CT

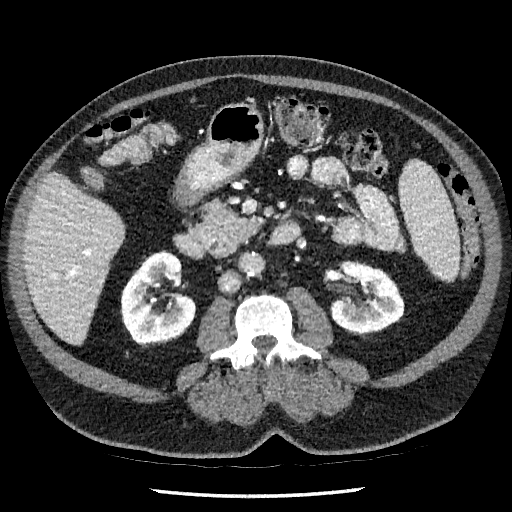
2 liver regions are bounded by (x1=100, y1=137, x2=143, y2=164), (x1=24, y1=174, x2=124, y2=344). 3 kidney regions are located at (x1=122, y1=252, x2=194, y2=343), (x1=332, y1=262, x2=403, y2=332), (x1=329, y1=272, x2=342, y2=279).